Field of view 240x240 mm.
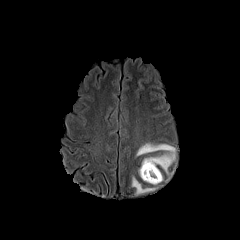
FLAIR MR.
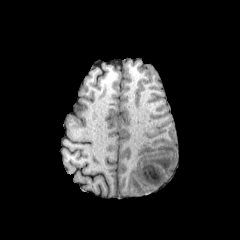
T1-weighted MR image.
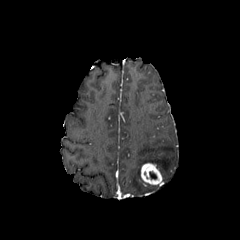
Post-contrast T1-weighted MRI of the same slice.
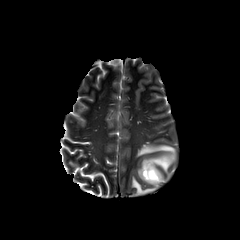
T2-weighted MR.
The enhancing tumor appears at region(140, 161, 162, 184). 2 edema regions appear at region(132, 177, 155, 193); region(136, 143, 175, 173).